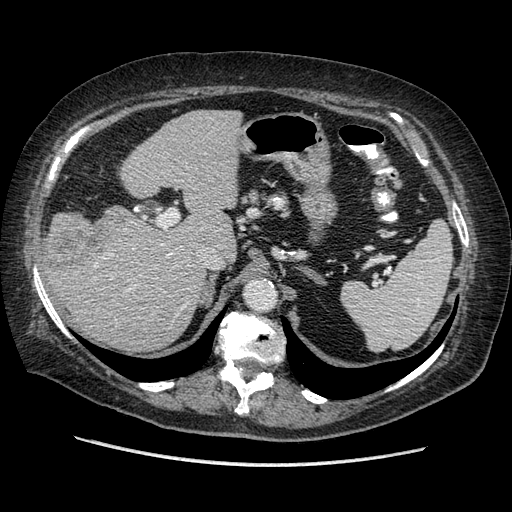

CT image
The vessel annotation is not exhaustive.
The liver tumor is at x1=45, y1=211, x2=118, y2=267.